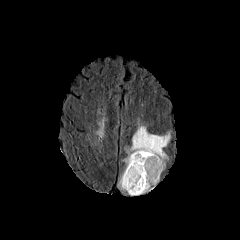
FLAIR MRI.
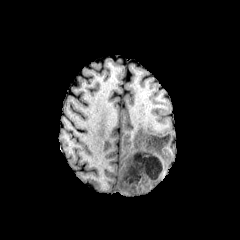
T1-weighted MR image of the same slice.
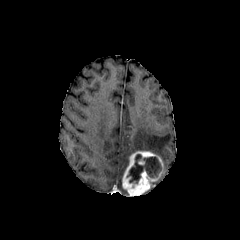
Post-contrast T1-weighted MR.
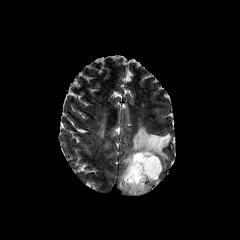
Same slice, T2-weighted magnetic resonance.
<segmentation>
  <non-enhancing_tumor_core>126:154:162:187</non-enhancing_tumor_core>
  <edema>125:122:171:169, 119:158:128:191</edema>
  <enhancing_tumor>122:150:162:195</enhancing_tumor>
</segmentation>